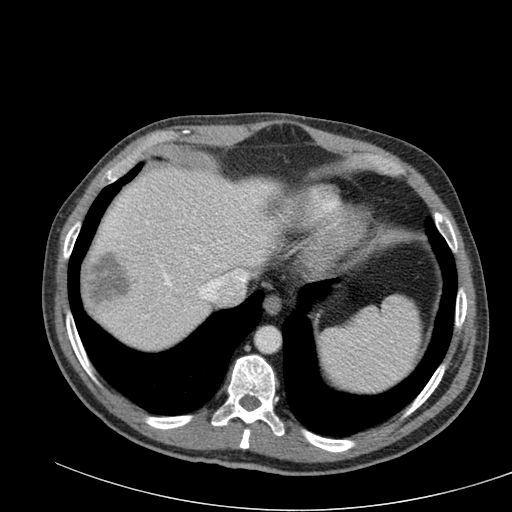 Abdomen. CT slice. The liver lies within 84 166 280 349. The focal liver lesion is located at 84 252 131 305.